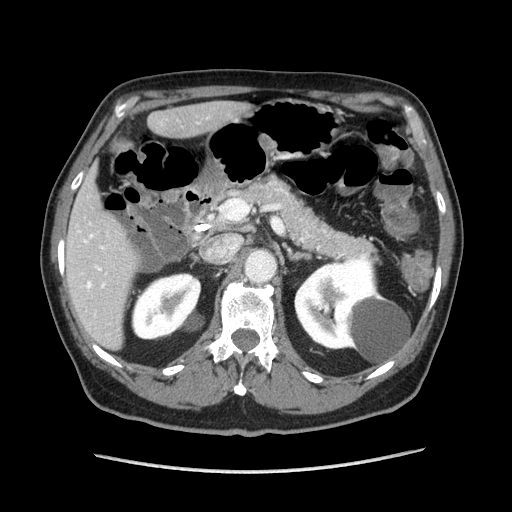

CT scan slice

Pancreas: [244, 178, 373, 259].